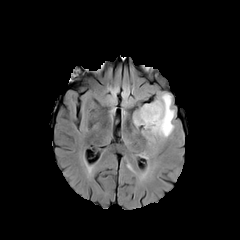
FLAIR MR.
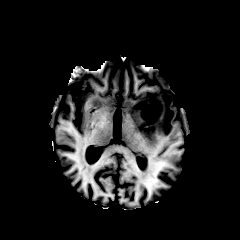
T1-weighted MR of the same slice.
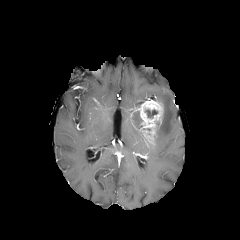
Post-contrast T1-weighted MR of the same slice.
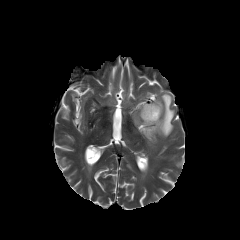
T2-weighted MR.
Image size 240x240
2 edema regions are bounded by (left=155, top=92, right=174, bottom=137), (left=133, top=112, right=141, bottom=127). The non-enhancing tumor core is at (left=145, top=110, right=157, bottom=117). The enhancing tumor appears at (left=137, top=100, right=162, bottom=134).